Slice 17/36 | CT | Liver

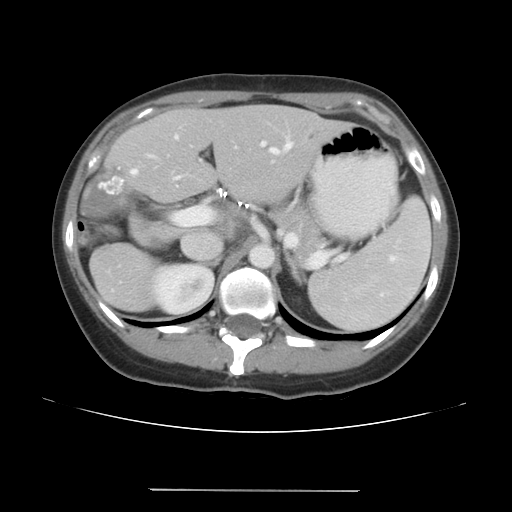

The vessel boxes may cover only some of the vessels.
Segmented structures:
• hepatic vessel: 172,203,215,226; 260,141,289,154; 145,154,157,159; 111,289,113,291
• liver tumor: 77,172,144,218